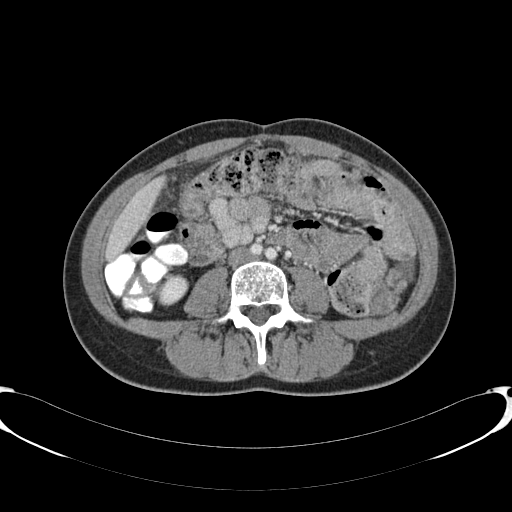
CT.
liver:
  - 106 176 165 261
kidney:
  - 162 278 185 301